FLAIR MR.
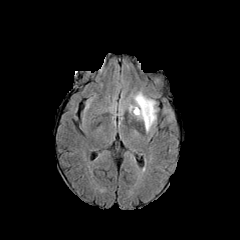
T1-weighted magnetic resonance.
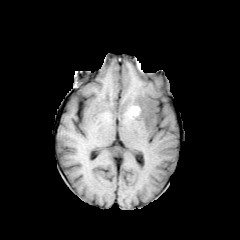
Post-contrast T1-weighted MR image.
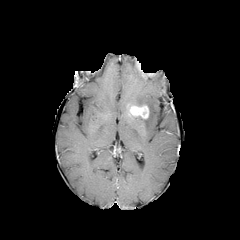
T2-weighted MR.
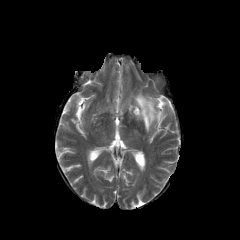
Segmented structures:
* enhancing tumor: box=[130, 104, 149, 119]
* edema: box=[134, 92, 156, 131]